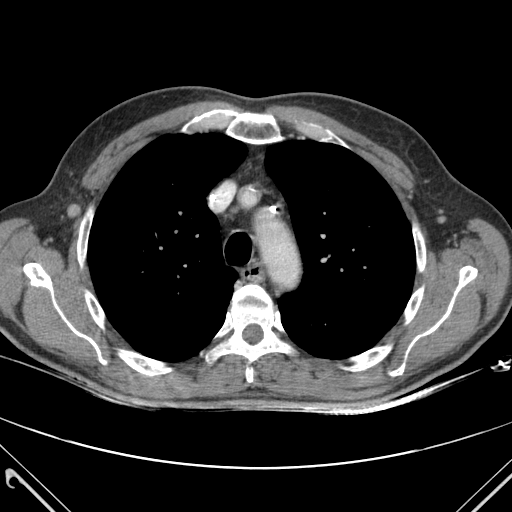

CT slice
bone: bbox(405, 287, 423, 323); bbox(390, 364, 404, 375); bbox(183, 110, 281, 143); bbox(413, 228, 425, 270); bbox(349, 346, 390, 371); bbox(77, 210, 92, 265); bbox(119, 350, 170, 375); bbox(212, 285, 290, 382); bbox(407, 266, 477, 351); bbox(85, 291, 103, 327); bbox(23, 263, 106, 364); bbox(322, 131, 335, 140) | lung: bbox(88, 133, 247, 361); bbox(265, 140, 415, 358)